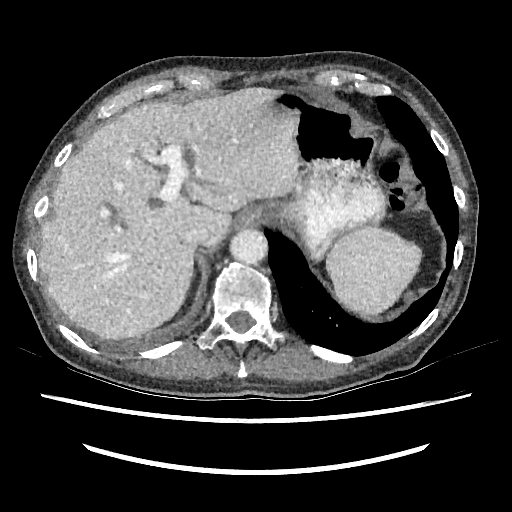
CT image
The liver lies within bbox(39, 89, 297, 339).